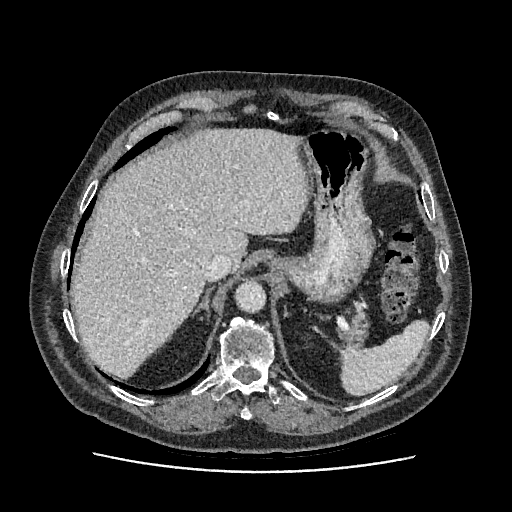 CT image; 512x512

liver:
  - (73, 129, 306, 378)